Slice 66/155
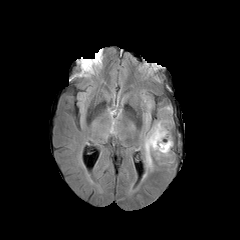
FLAIR MR.
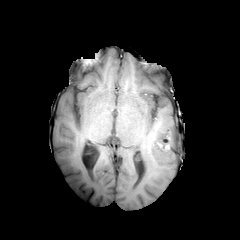
T1-weighted magnetic resonance of the same slice.
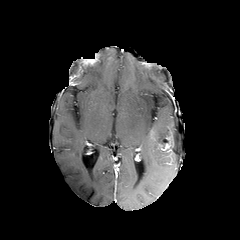
Post-contrast T1-weighted MR image of the same slice.
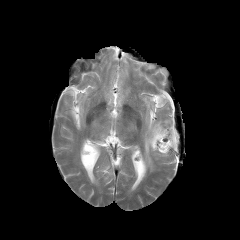
T2-weighted MRI.
<segmentation>
  <edema>left=103, top=106, right=119, bottom=138; left=138, top=98, right=172, bottom=171</edema>
  <enhancing_tumor>left=160, top=136, right=173, bottom=151</enhancing_tumor>
</segmentation>